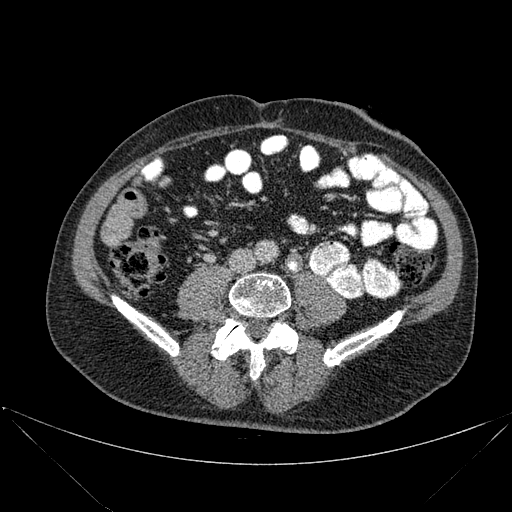

CT image
<segmentation>
  <bone>[324, 311, 403, 366], [211, 319, 297, 379], [112, 296, 178, 356], [229, 273, 290, 317]</bone>
</segmentation>